CT image, Slice index 76, Abdomen 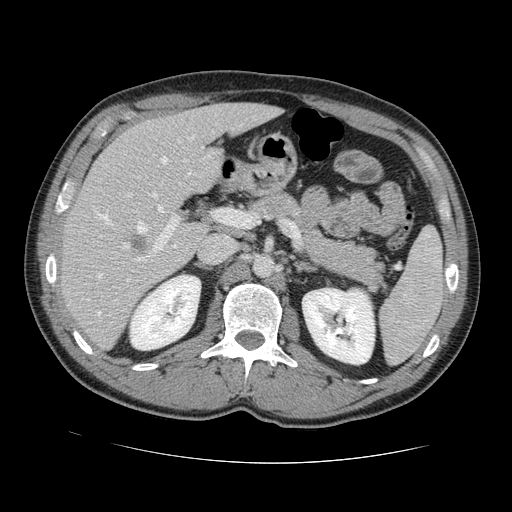
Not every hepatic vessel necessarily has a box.
[15/24] hepatic vessel: 137, 222, 146, 233; 187, 135, 193, 139; 126, 276, 129, 281; 157, 206, 162, 211; 179, 182, 182, 186; 133, 210, 137, 212; 150, 193, 156, 197; 136, 257, 144, 262; 122, 243, 128, 248; 161, 157, 166, 162; 125, 193, 132, 196; 96, 209, 112, 225; 150, 240, 162, 259; 188, 171, 194, 174; 97, 274, 100, 277 | liver tumor: 130, 234, 148, 253